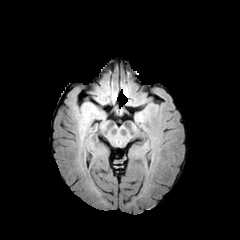
FLAIR MRI.
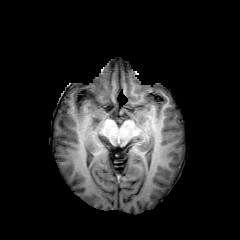
T1-weighted MR.
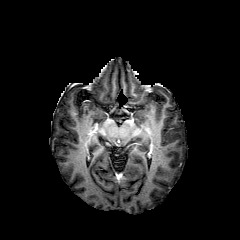
Post-contrast T1-weighted MRI.
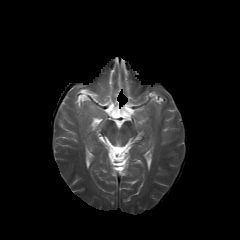
T2-weighted MRI.
Brain.
edema: (136, 114, 144, 122), (82, 102, 103, 121)